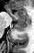 MR

Posterior hippocampus: 14:20:28:31.
Anterior hippocampus: 8:7:27:20.